Head, Slice 68 of 155, Image size 240x240
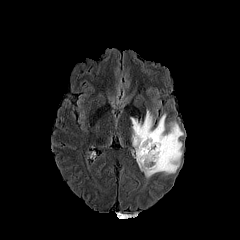
FLAIR MR image.
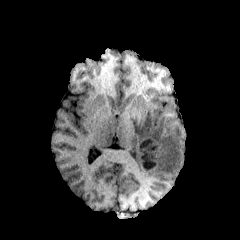
T1-weighted MRI.
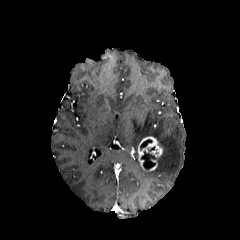
Post-contrast T1-weighted MR of the same slice.
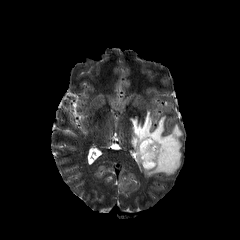
Same slice, T2-weighted MR image.
edema: x1=130 y1=110 x2=183 y2=177 | enhancing tumor: x1=137 y1=136 x2=163 y2=171 | non-enhancing tumor core: x1=141 y1=151 x2=155 y2=170, x1=140 y1=139 x2=152 y2=148